Computed tomography 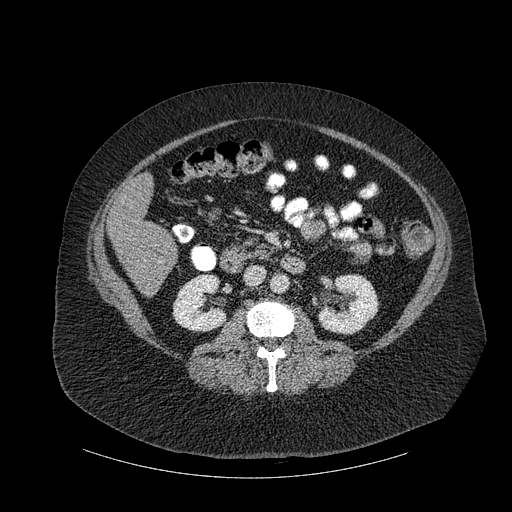 Kidney — {"x1": 173, "y1": 275, "x2": 225, "y2": 330}, {"x1": 319, "y1": 275, "x2": 377, "y2": 333}.
Bone — {"x1": 257, "y1": 347, "x2": 285, "y2": 391}, {"x1": 247, "y1": 302, "x2": 294, "y2": 336}.
Liver — {"x1": 108, "y1": 174, "x2": 177, "y2": 295}.